Slice 235/463; 512x512; CT slice; Abdomen; Image width 407 mm
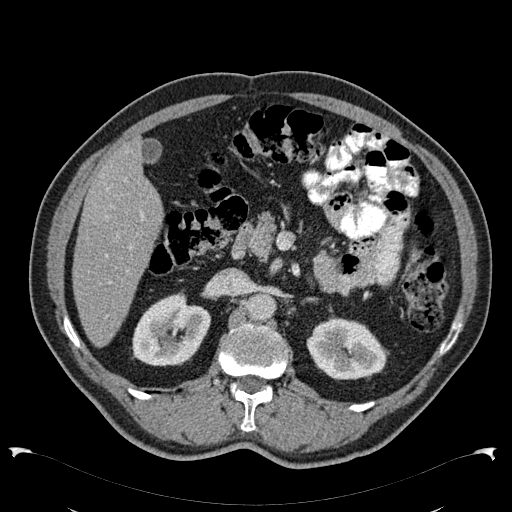

<segmentation>
  <kidney><box>132,293,210,365</box>, <box>307,318,385,379</box></kidney>
  <liver><box>73,136,162,347</box></liver>
</segmentation>